Field of view 407 mm wide, 1.50 mm slice spacing. Abdomen. CT image. Image size 512x512.
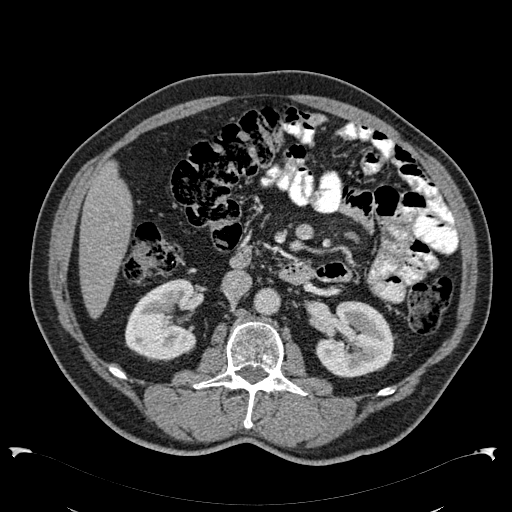 Kidney = rect(316, 301, 393, 377); rect(125, 279, 203, 360).
Liver = rect(79, 160, 133, 317).